Slice index 50; Image width 474 mm; Computed tomography; 512x512 px; Abdomen
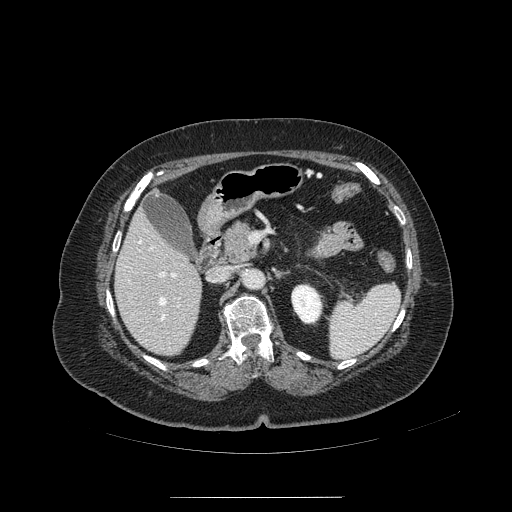

Segmented structures:
* pancreas: (223,221,255,265)